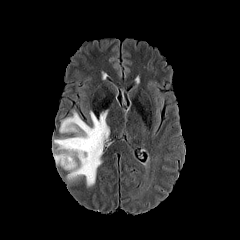
FLAIR MRI.
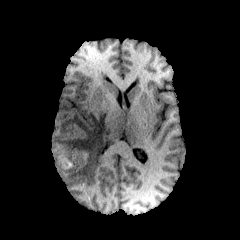
T1-weighted MR image of the same slice.
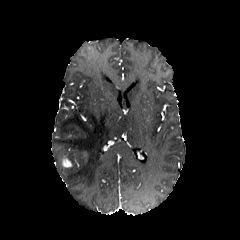
Post-contrast T1-weighted MR image.
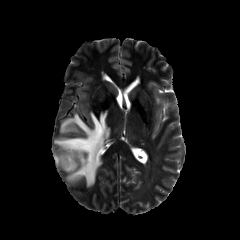
T2-weighted MRI.
240x240; Head
2 edema regions appear at (53, 111, 110, 188), (53, 154, 60, 164). The non-enhancing tumor core is located at (60, 151, 78, 162). The enhancing tumor lies within (62, 154, 72, 169).